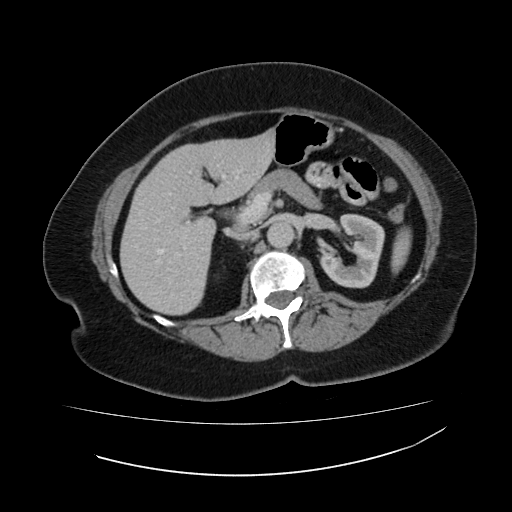

CT image; Abdomen

liver: bbox=[120, 133, 274, 314] | kidney: bbox=[318, 215, 384, 287]